512x512, Computed tomography, Slice 507 of 871
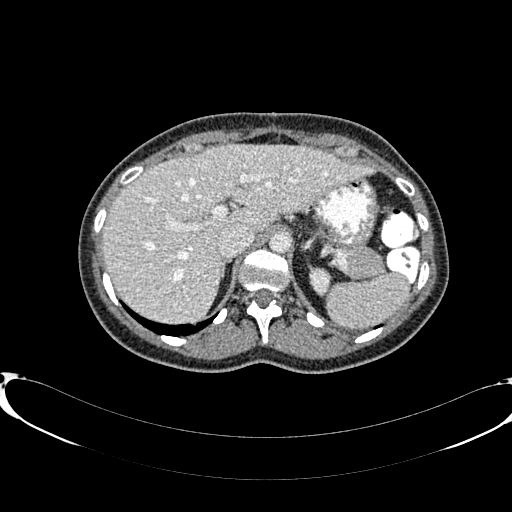
Annotated regions:
* liver: box=[102, 145, 374, 321]
* kidney: box=[312, 273, 327, 290]